CT image

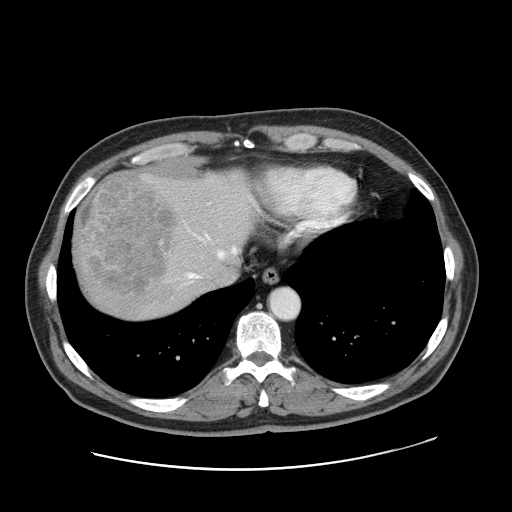

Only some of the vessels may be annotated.
<segmentation>
  <hepatic_vessel>x1=202, y1=230, x2=208, y2=239; x1=231, y1=246, x2=239, y2=253; x1=186, y1=282, x2=190, y2=283; x1=238, y1=259, x2=241, y2=263; x1=218, y1=250, x2=224, y2=257; x1=233, y1=276, x2=235, y2=278</hepatic_vessel>
  <liver_tumor>x1=75, y1=175, x2=173, y2=298</liver_tumor>
</segmentation>